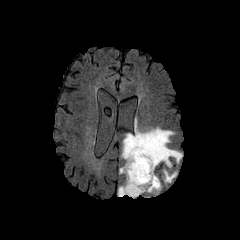
FLAIR MR image.
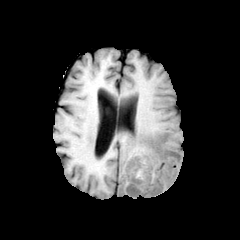
T1-weighted MR.
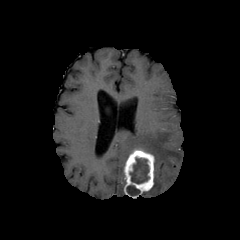
Post-contrast T1-weighted MR image.
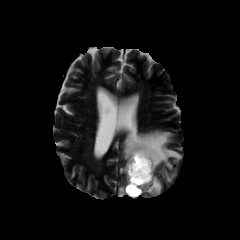
T2-weighted magnetic resonance.
Non-enhancing tumor core: bounding box {"x1": 130, "y1": 159, "x2": 148, "y2": 183}, {"x1": 127, "y1": 186, "x2": 140, "y2": 195}.
Edema: bounding box {"x1": 118, "y1": 183, "x2": 125, "y2": 196}, {"x1": 122, "y1": 117, "x2": 182, "y2": 170}, {"x1": 144, "y1": 174, "x2": 162, "y2": 194}, {"x1": 160, "y1": 167, "x2": 176, "y2": 183}.
Enhancing tumor: bounding box {"x1": 123, "y1": 148, "x2": 155, "y2": 198}.